Medial temporal lobe; Slice 25 of 32; MR
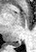 Segmented structures:
- posterior hippocampus: rect(13, 42, 21, 46)